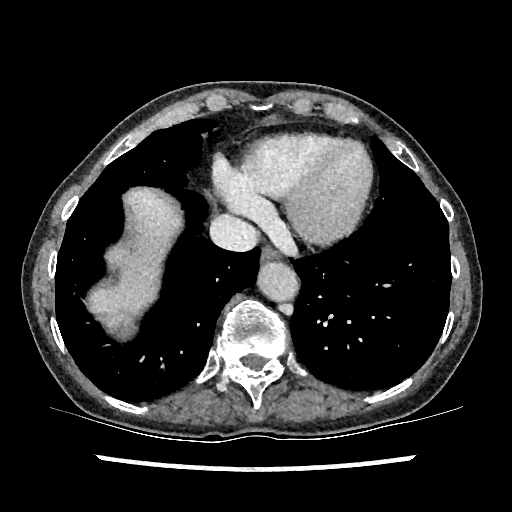
CT image
The liver is bounded by 90:188:179:316.